Head; 240x240; Slice 49/155
FLAIR magnetic resonance.
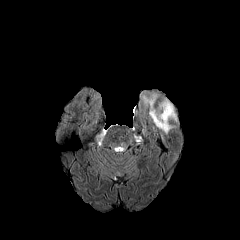
T1-weighted MR image.
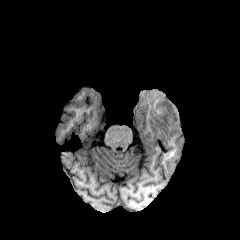
Post-contrast T1-weighted MR image.
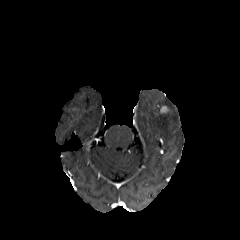
T2-weighted magnetic resonance.
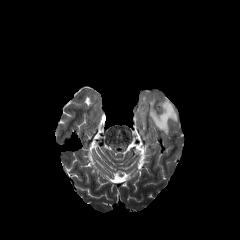
Edema at box(143, 93, 177, 134).